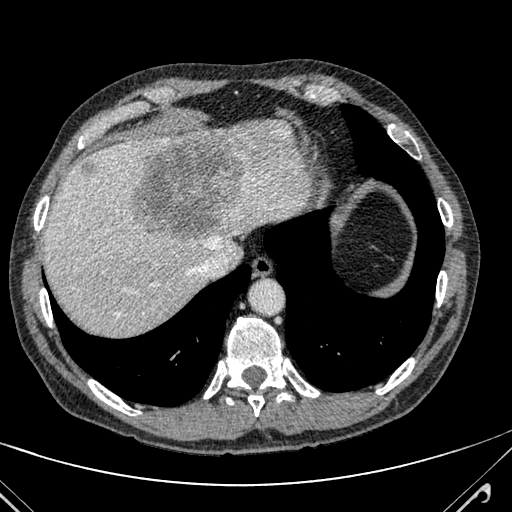

CT image | 512x512
2 liver lesion regions are bounded by x1=82, y1=163, x2=92, y2=177; x1=132, y1=136, x2=244, y2=244. The liver is at x1=45, y1=120, x2=308, y2=335.